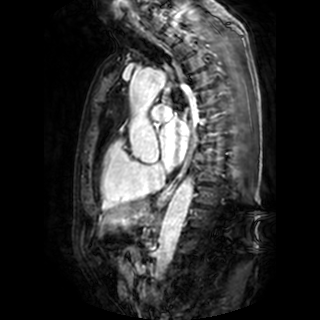
MRI slice

left_atrium:
  - left=160, top=118, right=189, bottom=166